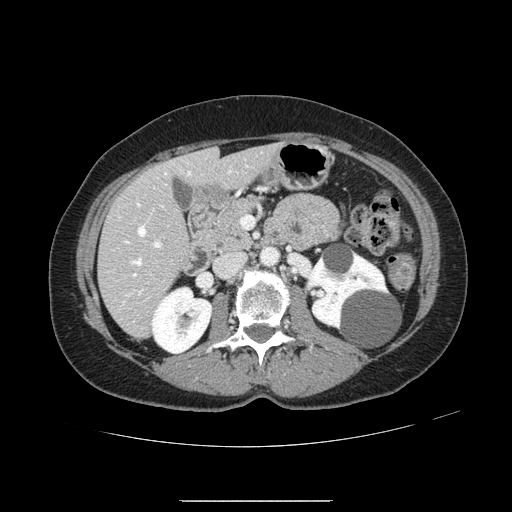
Computed tomography
Pancreas — region(201, 195, 265, 260).